Slice 59 of 155. Image size 240x240.
FLAIR MR.
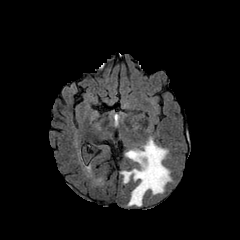
T1-weighted MR image.
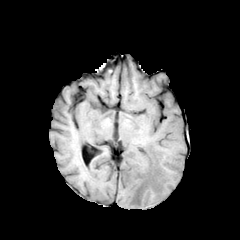
Post-contrast T1-weighted magnetic resonance.
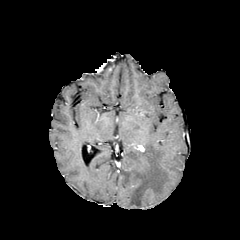
T2-weighted magnetic resonance.
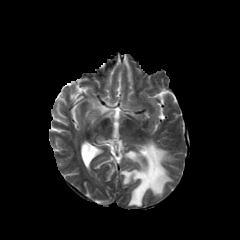
Edema at bbox(120, 138, 171, 206).